Slice 285/401; CT slice
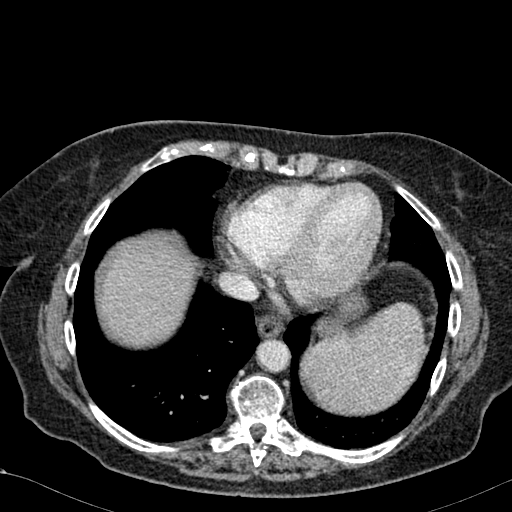 Liver: [103, 242, 189, 342].